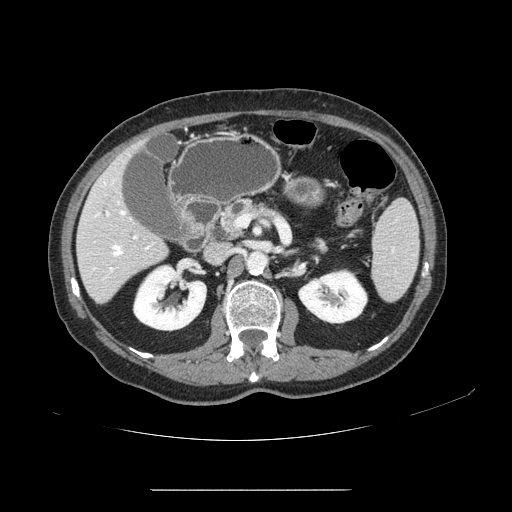
512x512, CT
2 pancreas regions are located at x1=221 y1=198 x2=285 y2=238, x1=307 y1=237 x2=328 y2=254.